Liver | Field of view 438x438 mm | CT slice
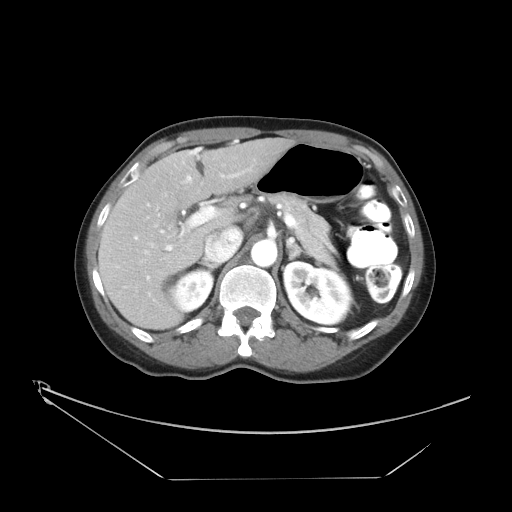
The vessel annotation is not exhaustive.
Most prominent 15 of 16 hepatic vessel regions: bounding box (189, 204, 217, 225), (221, 174, 224, 177), (148, 293, 150, 295), (182, 176, 190, 182), (147, 204, 149, 205), (166, 245, 171, 249), (135, 236, 137, 238), (160, 230, 163, 232), (145, 250, 148, 253), (205, 230, 242, 254), (156, 208, 158, 209), (154, 224, 157, 226), (230, 173, 238, 177), (151, 243, 152, 246), (147, 276, 149, 279).